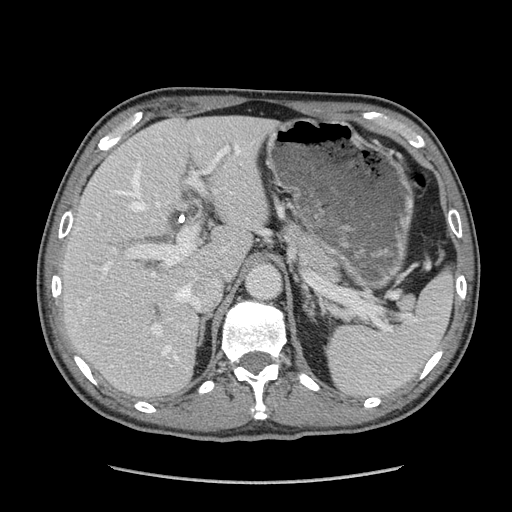 Image size 512x512. CT image. Pancreas: bounding box bbox(282, 220, 342, 284).